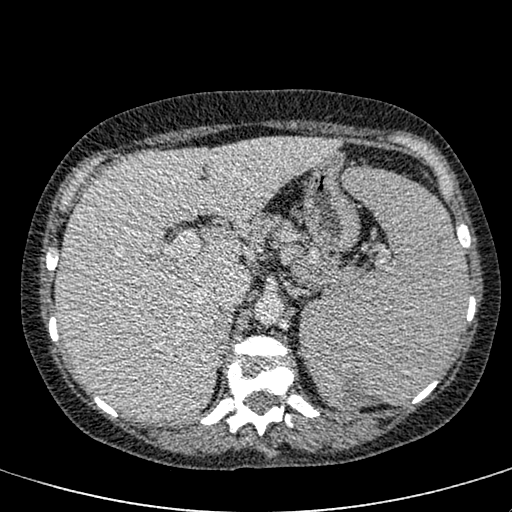
CT

{"liver": ["58,138,341,421"]}